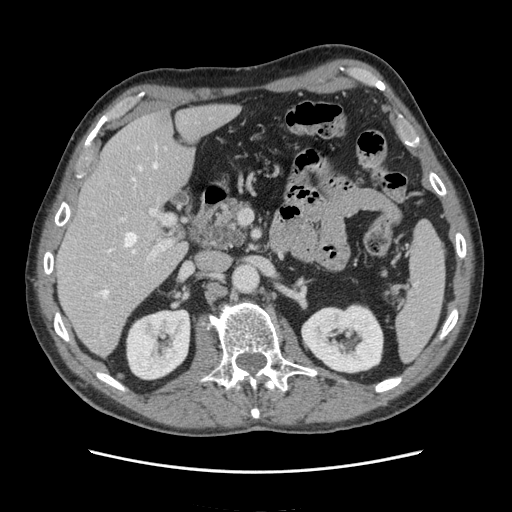 CT image | 512x512 px

spleen:
  - 396:223:444:359